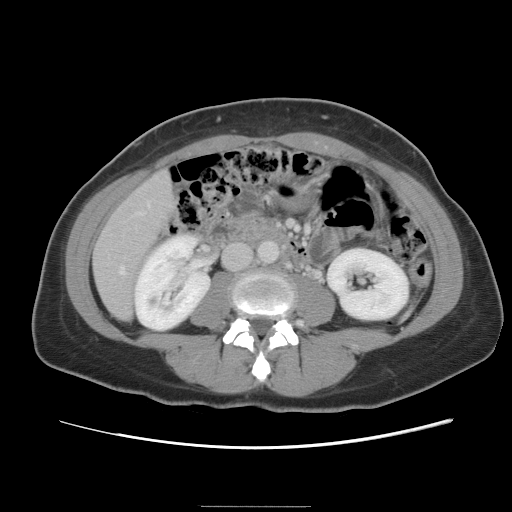 CT; Abdomen

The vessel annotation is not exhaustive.
Segmented structures:
* hepatic vessel: box(118, 265, 124, 273); box(147, 202, 148, 204); box(136, 212, 140, 213)